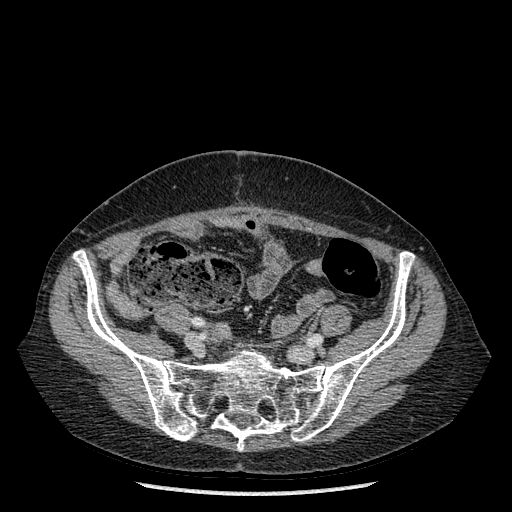
CT scan slice
Segmented structures:
* bone: region(72, 250, 414, 451)